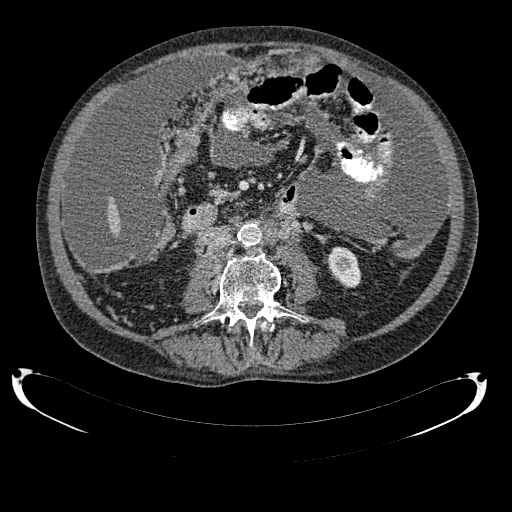

512x512; CT slice
Kidney: bounding box rect(328, 247, 360, 286).
Liver: bounding box rect(107, 201, 119, 233).